FLAIR MR.
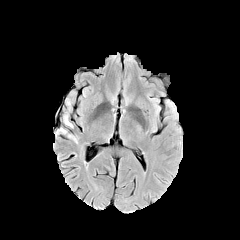
T1-weighted MR.
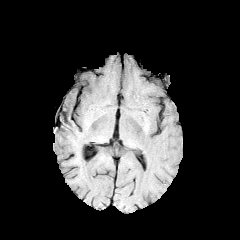
Post-contrast T1-weighted MRI.
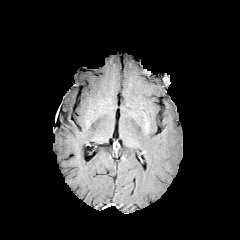
T2-weighted MR.
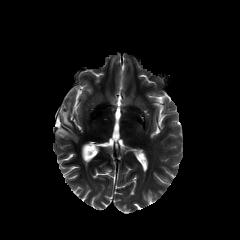
Head
2 edema regions are bounded by [56,128,76,140], [63,112,72,127].